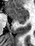

MRI slice. Hippocampus. 35x46 px.

anterior hippocampus: 6,8,28,20 | posterior hippocampus: 18,21,25,23